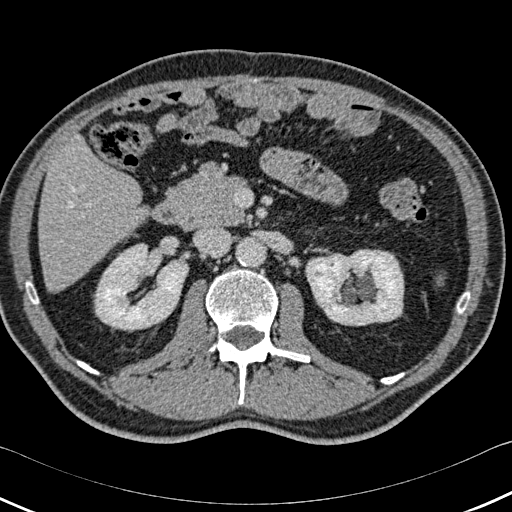

CT image
5 bone regions appear at <bbox>26, 282, 38, 303</bbox>, <bbox>206, 270, 309, 404</bbox>, <bbox>457, 292, 469, 312</bbox>, <bbox>381, 373, 403, 383</bbox>, <bbox>77, 361, 98, 373</bbox>. The liver lies within <bbox>39, 137, 146, 291</bbox>. 2 kidney regions are bounded by <bbox>306, 250, 403, 325</bbox>, <bbox>96, 244, 187, 329</bbox>.